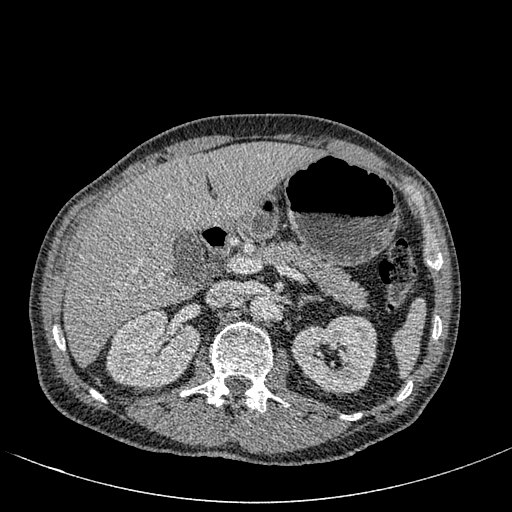

512x512 | CT image

The liver is at x1=64 y1=142 x2=326 y2=367. 2 kidney regions are located at x1=292 y1=316 x2=376 y2=392, x1=106 y1=310 x2=199 y2=387.